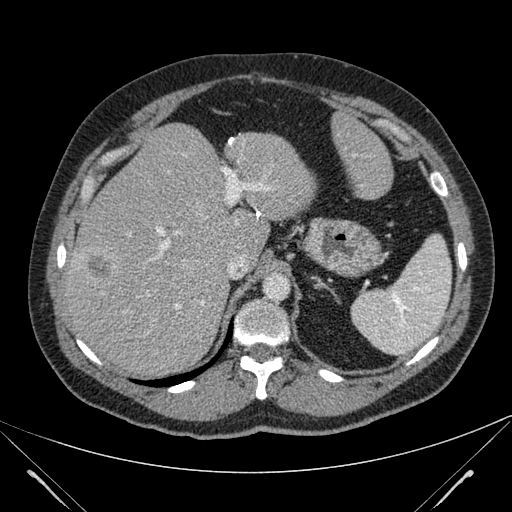
CT scan slice; Abdomen; 512x512
liver:
  - (332, 110, 392, 198)
  - (57, 123, 315, 378)
hepatic_lesion:
  - (86, 251, 113, 280)